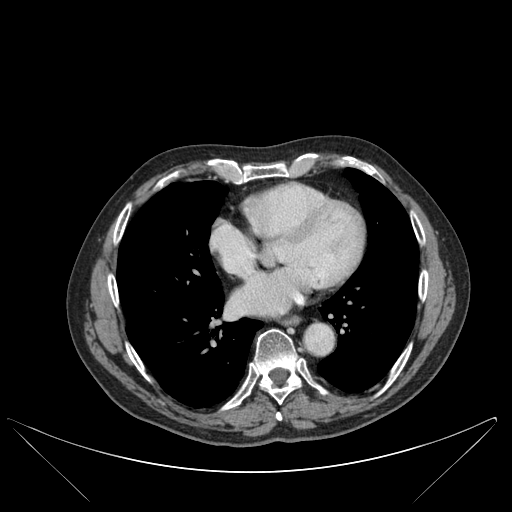 CT slice | Thorax

{
  "bone": [
    "<box>222,329,326,409</box>",
    "<box>382,345,411,391</box>",
    "<box>206,160,290,183</box>",
    "<box>411,212,424,243</box>",
    "<box>126,344,148,379</box>",
    "<box>114,204,130,242</box>",
    "<box>108,274,118,305</box>",
    "<box>418,270,428,300</box>",
    "<box>158,172,177,186</box>",
    "<box>294,155,316,162</box>"
  ],
  "lung": [
    "<box>116,181,262,407</box>",
    "<box>317,168,418,392</box>"
  ]
}